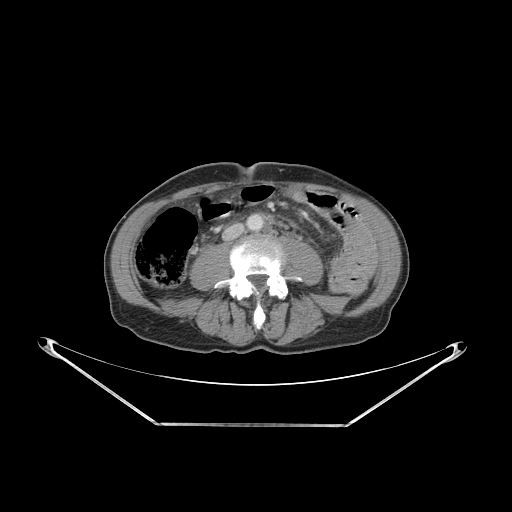
512x512 px. Computed tomography.

The bone appears at (left=227, top=238, right=287, bottom=328).